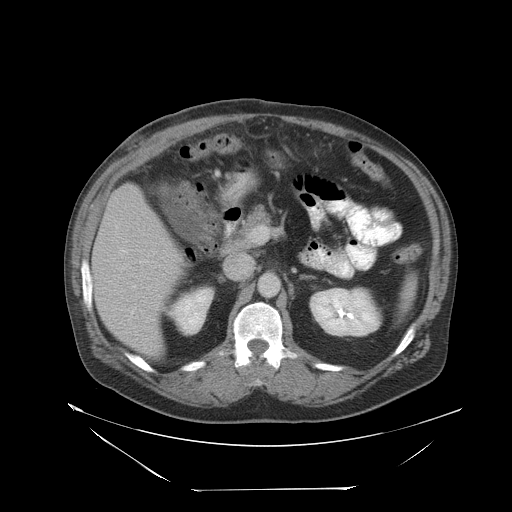
CT slice

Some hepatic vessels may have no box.
Hepatic vessel — box(133, 285, 135, 286); box(122, 250, 124, 251).